Head; Slice 37 of 155; 240x240
FLAIR magnetic resonance.
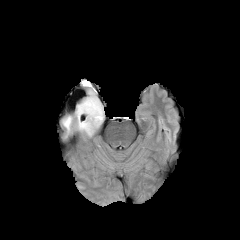
T1-weighted MR image.
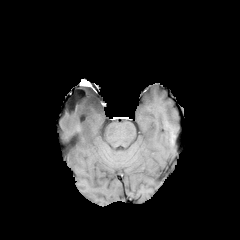
Post-contrast T1-weighted MR image.
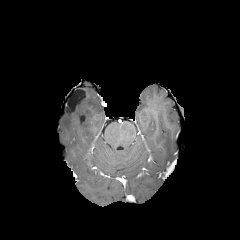
T2-weighted MR.
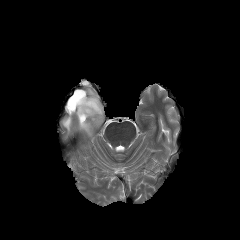
Edema at 62 86 104 135.